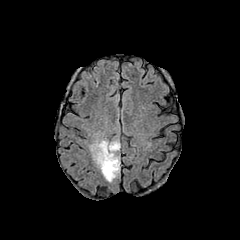
FLAIR MR image.
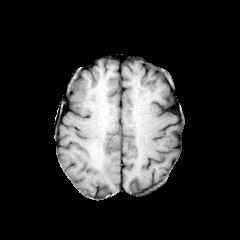
T1-weighted MRI of the same slice.
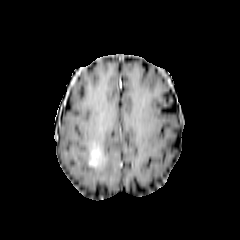
Same slice, post-contrast T1-weighted magnetic resonance.
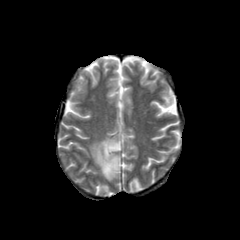
T2-weighted MRI of the same slice.
Brain
Segmented structures:
- enhancing tumor: [x1=91, y1=145, x2=102, y2=164]
- edema: [x1=88, y1=135, x2=121, y2=182]
- non-enhancing tumor core: [x1=94, y1=144, x2=106, y2=166]